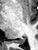

MR image
Annotated regions:
* posterior hippocampus: bbox(13, 38, 24, 44)